FLAIR MR.
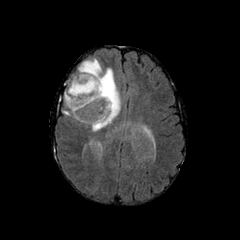
T1-weighted magnetic resonance.
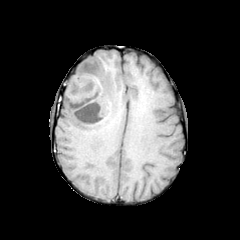
Post-contrast T1-weighted MR.
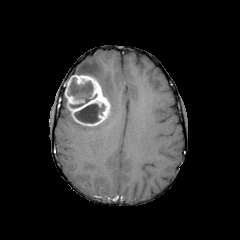
T2-weighted MR.
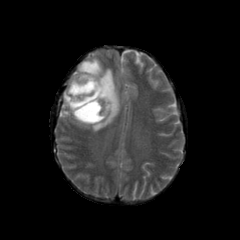
Head
Annotated regions:
- enhancing tumor: {"x1": 64, "y1": 75, "x2": 110, "y2": 125}
- edema: {"x1": 77, "y1": 59, "x2": 120, "y2": 131}, {"x1": 62, "y1": 97, "x2": 71, "y2": 116}
- non-enhancing tumor core: {"x1": 69, "y1": 77, "x2": 96, "y2": 107}, {"x1": 75, "y1": 103, "x2": 105, "y2": 123}